FLAIR MRI.
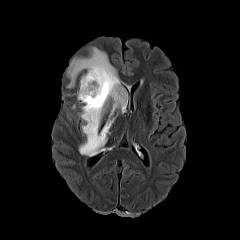
T1-weighted MRI.
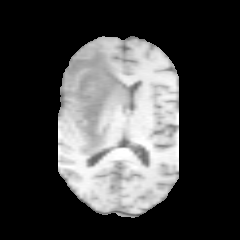
Post-contrast T1-weighted MR image.
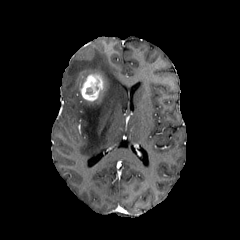
T2-weighted MR image.
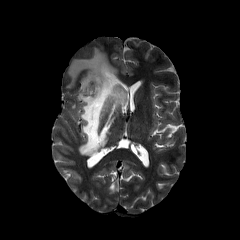
Head, 240x240
enhancing tumor: [75, 70, 102, 101] | edema: [67, 47, 127, 156]